Field of view 240 mm wide, 1.00 mm slice spacing. Slice 94/155.
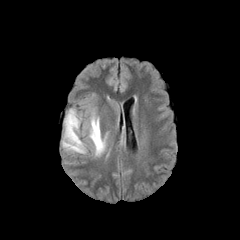
FLAIR MRI.
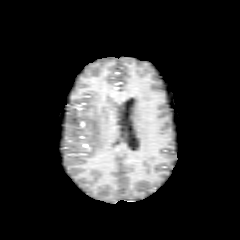
T1-weighted MRI.
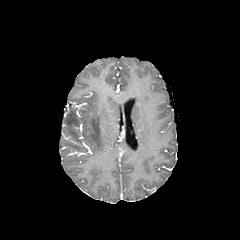
Post-contrast T1-weighted MR image of the same slice.
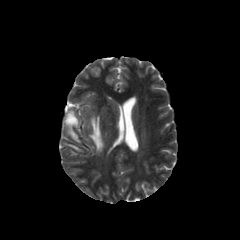
T2-weighted magnetic resonance of the same slice.
Edema: 63,110,83,152; 89,117,104,154.